Liver; 512x512 px; Computed tomography

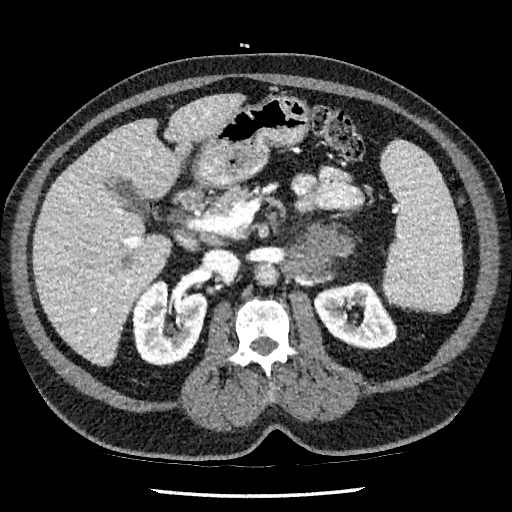 liver:
  - (x1=33, y1=93, x2=244, y2=364)
kidney:
  - (x1=133, y1=280, x2=206, y2=364)
  - (x1=314, y1=283, x2=395, y2=347)
hepatic_lesion:
  - (x1=122, y1=256, x2=132, y2=271)